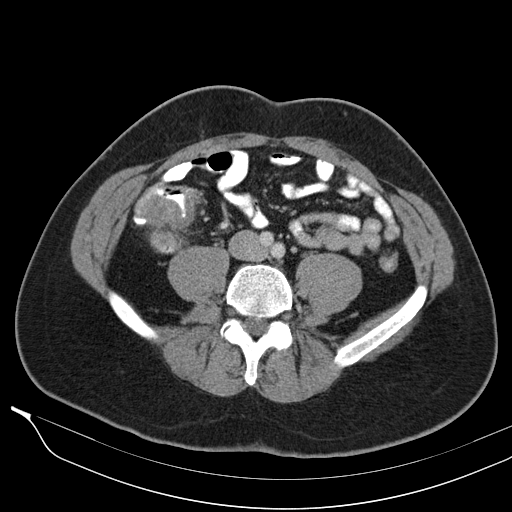 CT scan slice | 512x512

{
  "colon_tumor": [
    {"x1": 134, "y1": 188, "x2": 193, "y2": 229}
  ]
}